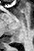 34x51; Hippocampus; MR

The posterior hippocampus lies within <box>5,37,13,42</box>.